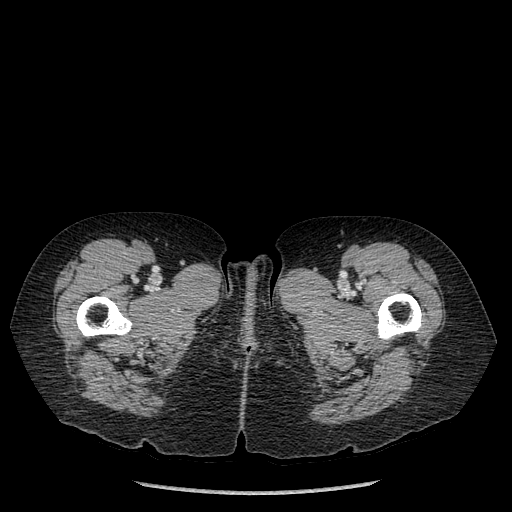
Image size 512x512; Computed tomography
bone:
  - 74 296 132 336
  - 375 293 421 341